Image size 512x512; CT slice; Slice index 59

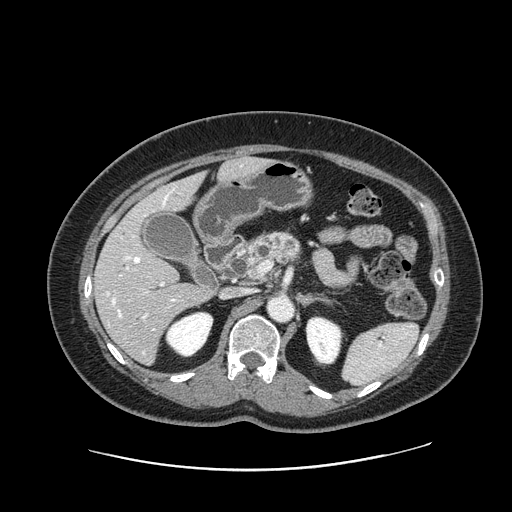

pancreas: box=[248, 233, 300, 278]